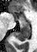
Magnetic resonance
The anterior hippocampus is bounded by rect(20, 17, 27, 21). The posterior hippocampus is bounded by rect(14, 22, 29, 40).